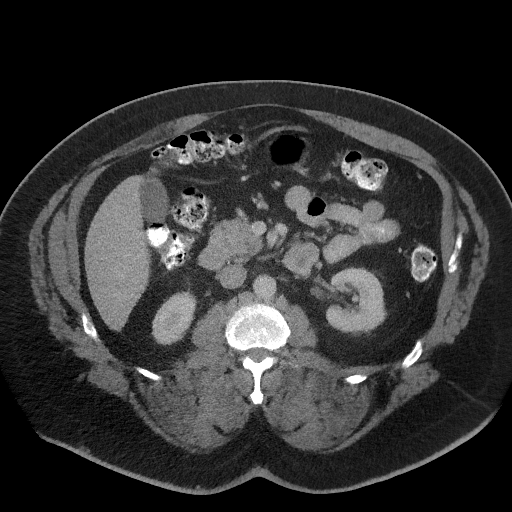

Abdomen, CT slice
pancreas:
  - 199 218 263 268